Image size 240x240
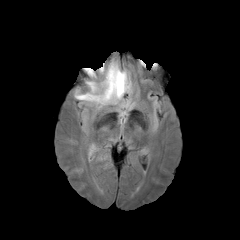
FLAIR MRI.
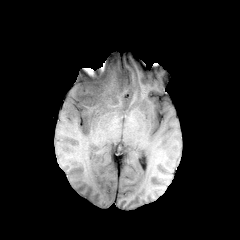
T1-weighted MR image of the same slice.
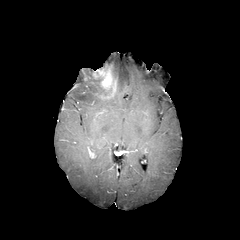
Post-contrast T1-weighted MRI of the same slice.
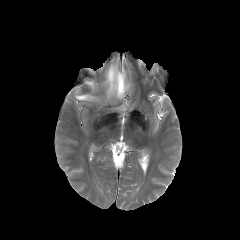
Same slice, T2-weighted magnetic resonance.
Edema — 74:58:134:119.
Non-enhancing tumor core — 99:62:120:86, 80:68:111:96.
Enhancing tumor — 93:68:116:99.